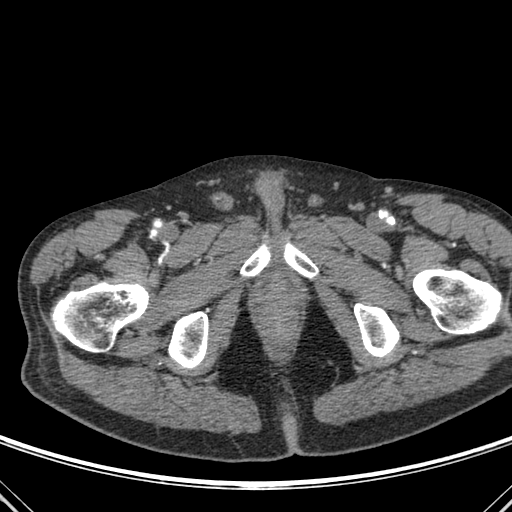
512x512, CT scan slice

6 bone regions are bounded by 354 303 399 357, 168 311 208 368, 413 268 503 333, 240 244 273 276, 282 242 318 278, 52 282 150 352.